Image size 512x512. CT scan slice. Slice 45/101. 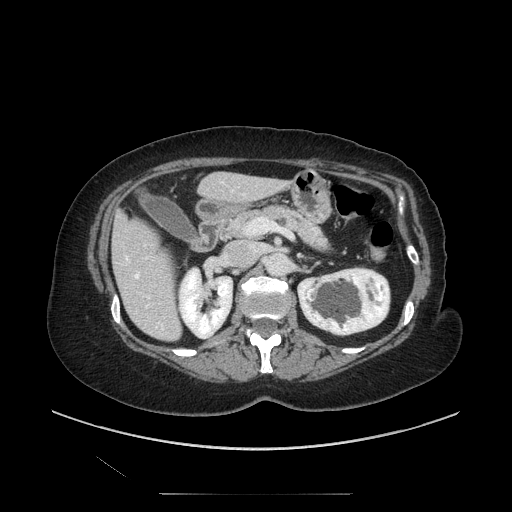 The pancreas appears at {"x1": 225, "y1": 206, "x2": 329, "y2": 251}. The pancreatic tumor lies within {"x1": 265, "y1": 208, "x2": 282, "y2": 217}.